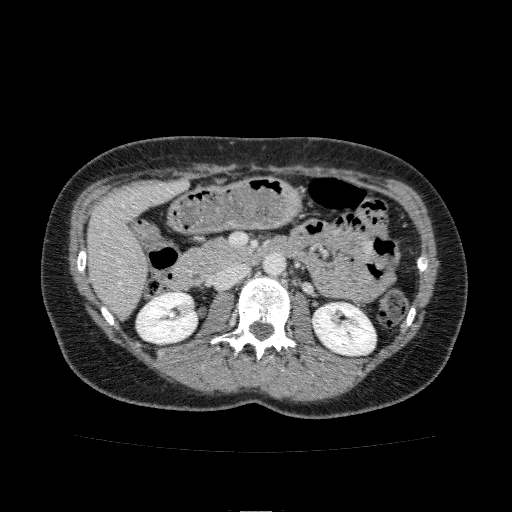

CT image
Liver — l=87, t=179, r=187, b=317.
Kidney — l=313, t=303, r=375, b=355; l=136, t=292, r=196, b=343.